FLAIR magnetic resonance.
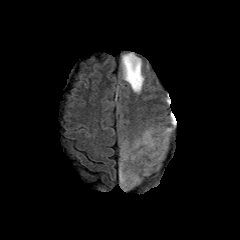
T1-weighted MRI.
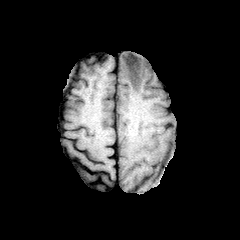
Post-contrast T1-weighted MR image.
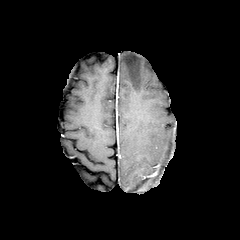
T2-weighted MR image.
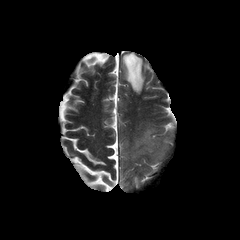
Findings:
* non-enhancing tumor core: bbox=[127, 57, 140, 85]
* edema: bbox=[120, 52, 144, 93]